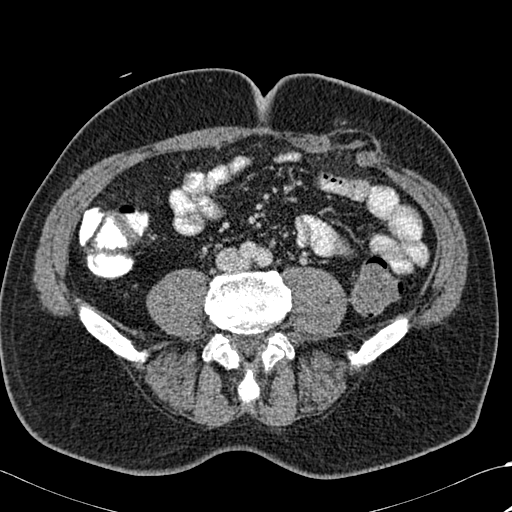

Image size 512x512 | CT image
4 bone regions are bounded by (x1=202, y1=271, x2=291, y2=402), (x1=259, y1=333, x2=294, y2=370), (x1=351, y1=318, x2=407, y2=365), (x1=80, y1=307, x2=143, y2=361).